Medial temporal lobe; 38x48 px; MRI slice; Slice 27 of 40
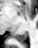 Posterior hippocampus: <bbox>14, 31, 27, 42</bbox>.